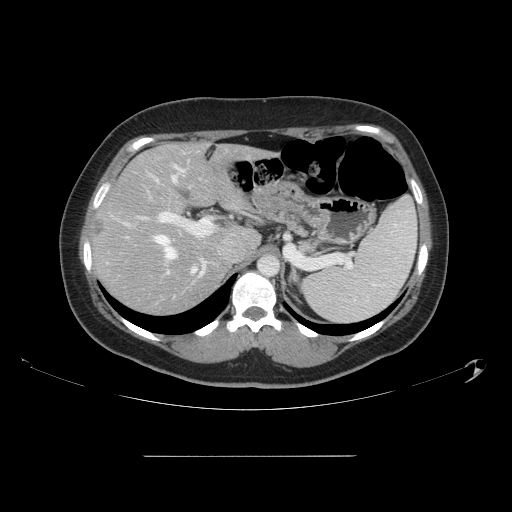
Abdomen. CT. 512x512. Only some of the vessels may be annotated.
Findings:
• hepatic vessel: rect(159, 212, 177, 222); rect(155, 235, 174, 258); rect(173, 165, 180, 169); rect(200, 261, 205, 275); rect(192, 268, 195, 273); rect(167, 271, 169, 272); rect(172, 176, 175, 181)
• liver tumor: rect(95, 218, 106, 235)